MR image | Slice index 21
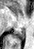
The posterior hippocampus appears at (11,28,24,39).